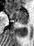
Hippocampus | MR image | 34x46
The anterior hippocampus is at (x1=5, y1=10, x2=28, y2=20). The posterior hippocampus is located at (x1=17, y1=21, x2=27, y2=24).